FLAIR magnetic resonance.
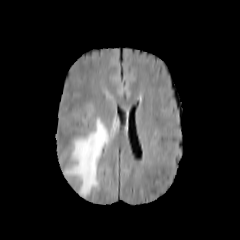
T1-weighted MR image.
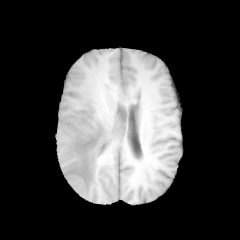
Post-contrast T1-weighted magnetic resonance.
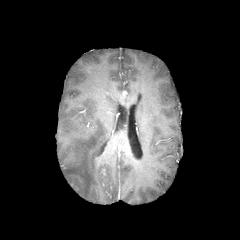
T2-weighted magnetic resonance.
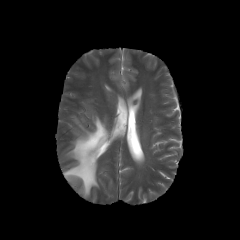
Image size 240x240; Brain
edema: {"x1": 61, "y1": 116, "x2": 108, "y2": 196}